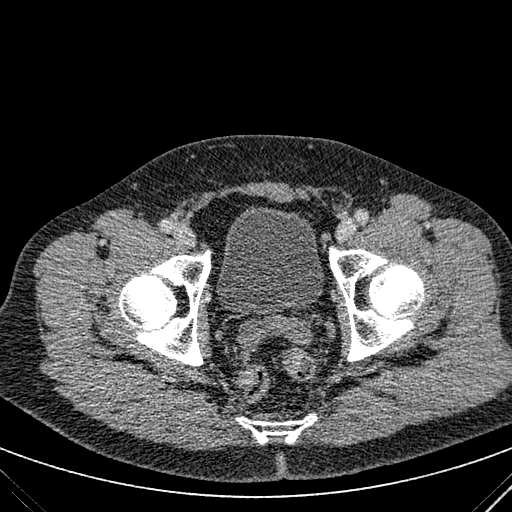 CT image
The urinary bladder lies within bbox=[217, 205, 324, 316].